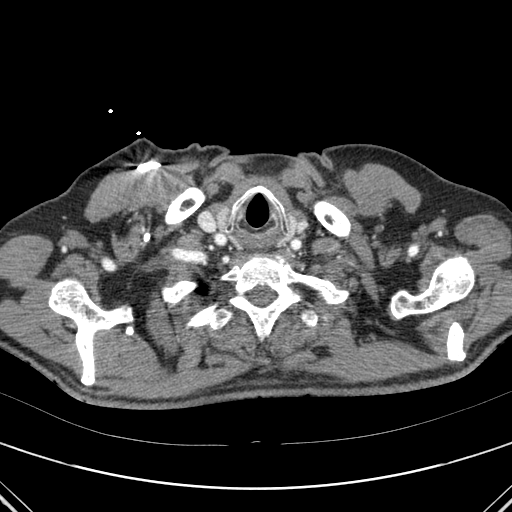
Thorax. CT image.

bone: bbox(409, 246, 417, 255); bbox(301, 312, 317, 326); bbox(187, 314, 201, 327); bbox(224, 311, 231, 322); bbox(390, 257, 474, 318); bbox(447, 322, 465, 360); bbox(208, 305, 216, 317); bbox(165, 187, 204, 224); bbox(221, 254, 348, 340); bbox(314, 201, 350, 236); bbox(48, 279, 132, 385); bbox(162, 280, 196, 302); bbox(126, 326, 133, 335) | lung: bbox(196, 284, 206, 293)